Field of view 496x496 mm; CT image
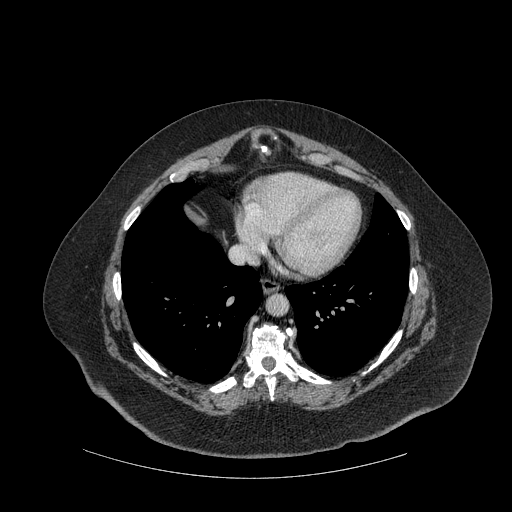

bone:
  - (x1=409, y1=268, x2=417, y2=293)
  - (x1=367, y1=330, x2=401, y2=371)
  - (x1=210, y1=377, x2=236, y2=392)
  - (x1=124, y1=207, x2=139, y2=229)
  - (x1=244, y1=325, x2=330, y2=399)
  - (x1=134, y1=343, x2=165, y2=375)
  - (x1=113, y1=273, x2=121, y2=299)
  - (x1=398, y1=211, x2=410, y2=229)
lung:
  - (x1=121, y1=178, x2=262, y2=382)
  - (x1=286, y1=193, x2=409, y2=376)